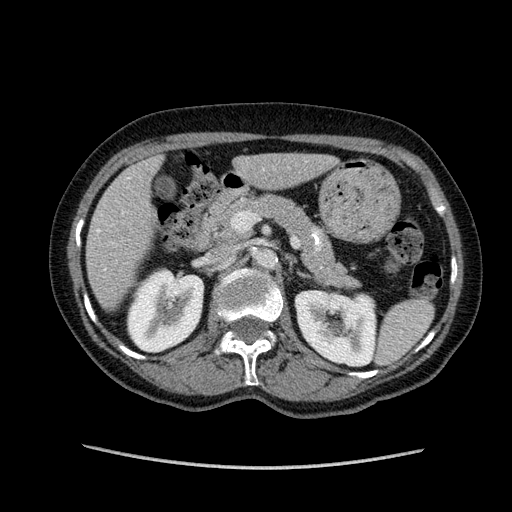 Image size 512x512 | CT image | Abdomen

2 kidney regions appear at x1=129 y1=271 x2=203 y2=351, x1=296 y1=291 x2=374 y2=365. 2 liver regions are bounded by x1=239 y1=152 x2=329 y2=187, x1=86 y1=160 x2=157 y2=302.